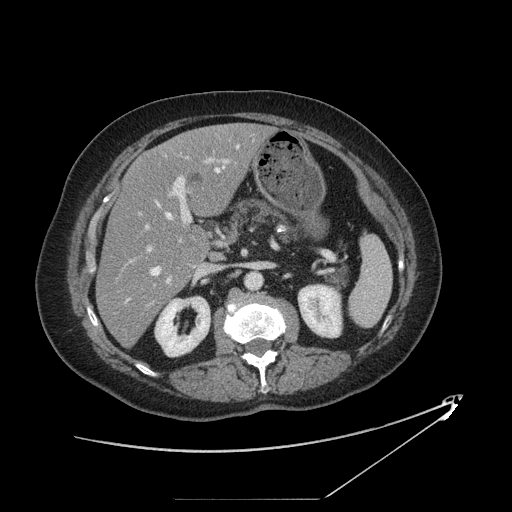 Image size 512x512, Computed tomography
The pancreas appears at box(224, 195, 295, 239).